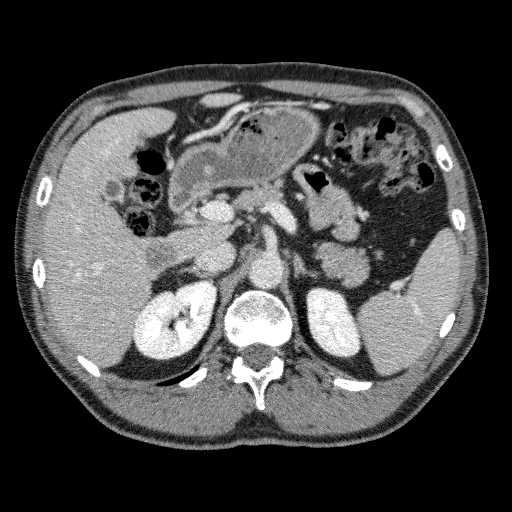
CT image. Liver: x1=202 y1=93 x2=240 y2=106, x1=41 y1=107 x2=232 y2=366, x1=119 y1=163 x2=137 y2=177.
Kidney: x1=308 y1=289 x2=359 y2=355, x1=134 y1=281 x2=215 y2=358.
Focal liver lesion: x1=106 y1=155 x2=134 y2=176, x1=131 y1=128 x2=147 y2=144, x1=144 y1=239 x2=179 y2=271.